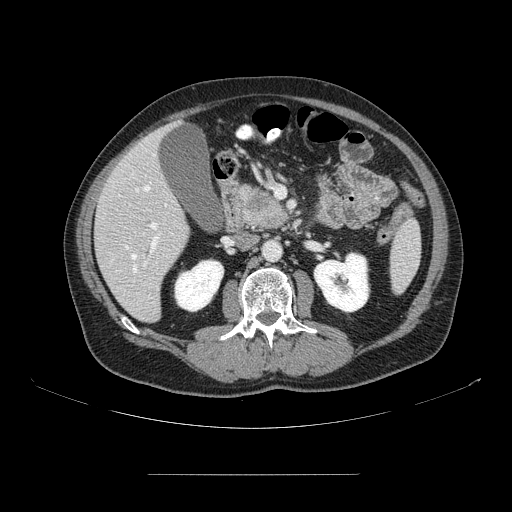 CT slice.
{"pancreas": ["box=[241, 188, 290, 229]"], "pancreatic_tumor": ["box=[245, 191, 270, 212]"]}